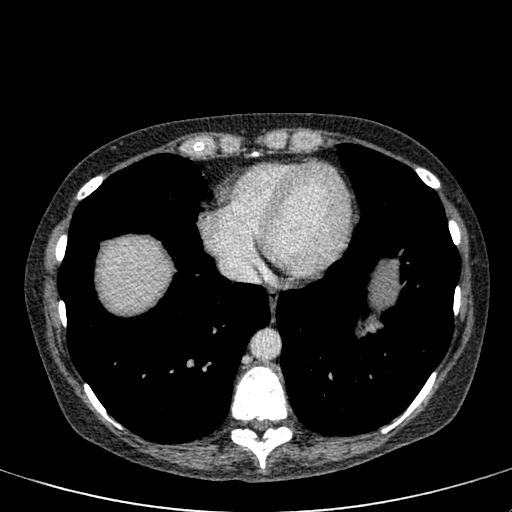 Abdomen. CT slice. {
  "liver": [
    "(99,237,170,311)"
  ]
}